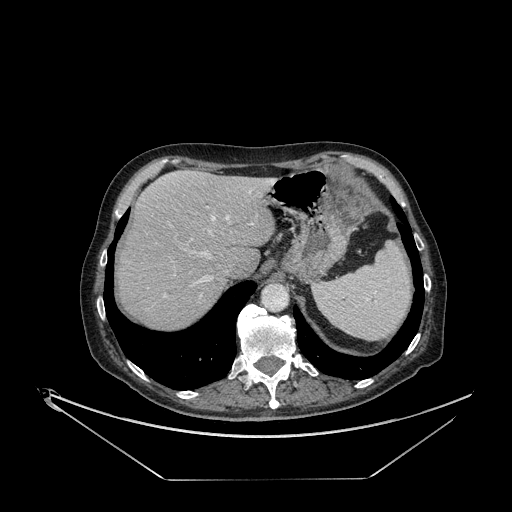
Liver; CT image

Liver at (118, 170, 275, 330).